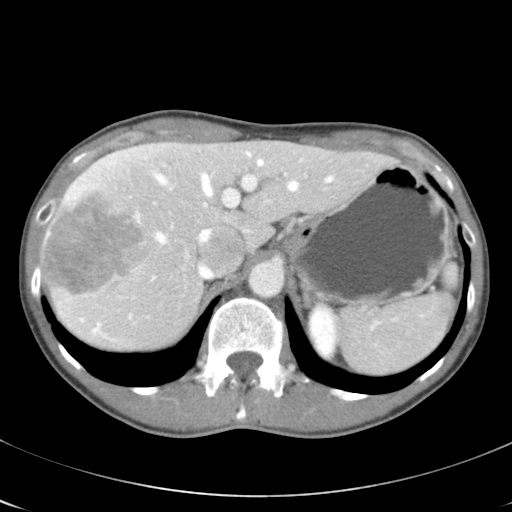
CT scan slice.
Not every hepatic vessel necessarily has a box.
<segmentation>
  <liver_tumor>(left=43, top=192, right=154, bottom=295)</liver_tumor>
  <hepatic_vessel>(left=156, top=232, right=166, bottom=242), (left=258, top=159, right=262, bottom=165), (left=94, top=324, right=110, bottom=338), (left=224, top=190, right=239, bottom=205), (left=289, top=182, right=297, bottom=189), (left=243, top=175, right=256, bottom=188), (left=169, top=187, right=171, bottom=189), (left=326, top=177, right=332, bottom=181), (left=130, top=315, right=131, bottom=317), (left=247, top=152, right=250, bottom=155), (left=202, top=174, right=211, bottom=194), (left=155, top=173, right=166, bottom=183), (left=203, top=204, right=205, bottom=206)</hepatic_vessel>
</segmentation>